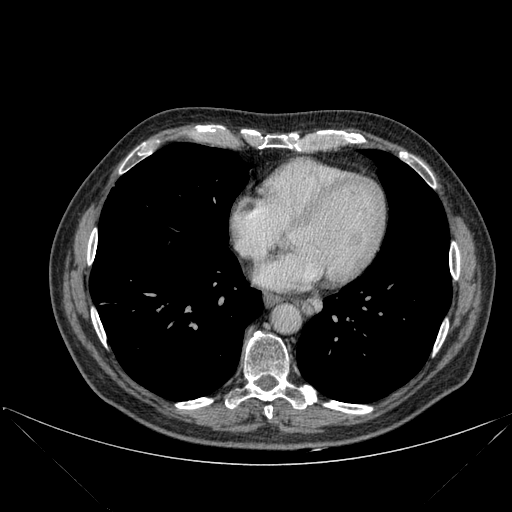 Thorax, Computed tomography

12 bone regions are bounded by (left=87, top=228, right=97, bottom=264), (left=259, top=133, right=298, bottom=148), (left=242, top=129, right=259, bottom=135), (left=449, top=242, right=459, bottom=279), (left=175, top=397, right=212, bottom=409), (left=126, top=143, right=150, bottom=160), (left=317, top=130, right=365, bottom=142), (left=324, top=401, right=372, bottom=413), (left=91, top=308, right=106, bottom=346), (left=264, top=405, right=272, bottom=418), (left=433, top=320, right=448, bottom=353), (left=225, top=331, right=316, bottom=408). 2 lung regions appear at (left=89, top=143, right=262, bottom=400), (left=297, top=150, right=451, bottom=402).